Lower abdomen, 512x512, CT
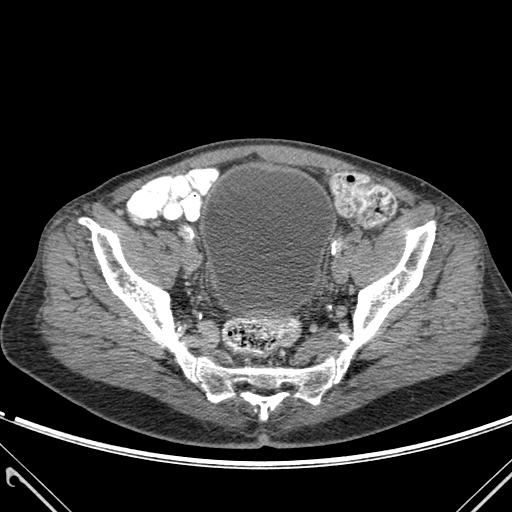

The urinary bladder is at (204,168,333,310). 2 bone regions are located at (241,392,288,419), (79,218,435,404).